Hippocampus; MRI

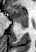 Annotated regions:
• posterior hippocampus: [x1=21, y1=25, x2=28, y2=28]
• anterior hippocampus: [x1=8, y1=6, x2=28, y2=24]